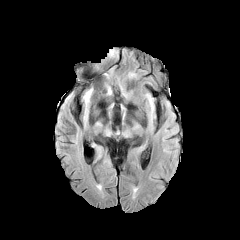
FLAIR MR image.
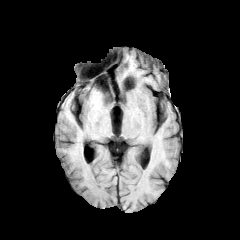
T1-weighted MR image.
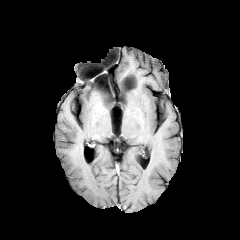
Same slice, post-contrast T1-weighted MR.
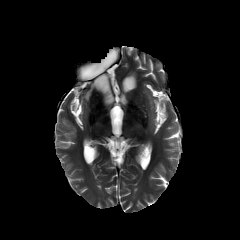
T2-weighted magnetic resonance.
The edema is located at 108, 50, 116, 57.